CT scan slice, Abdomen
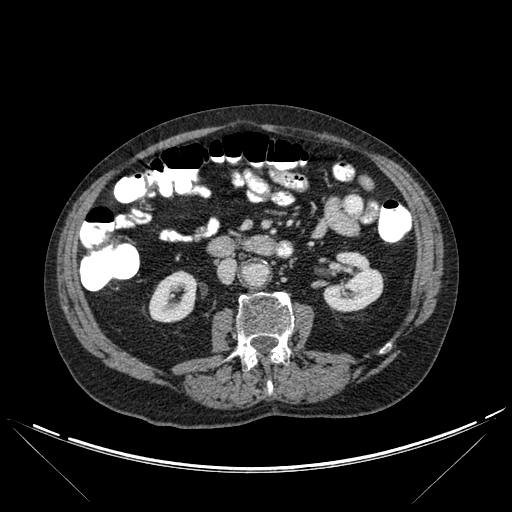 Kidney: bounding box <bbox>324, 252, 382, 311</bbox>, <bbox>149, 271, 196, 321</bbox>.
Bone: bounding box <bbox>231, 292, 293, 368</bbox>, <bbox>266, 381, 272, 394</bbox>.